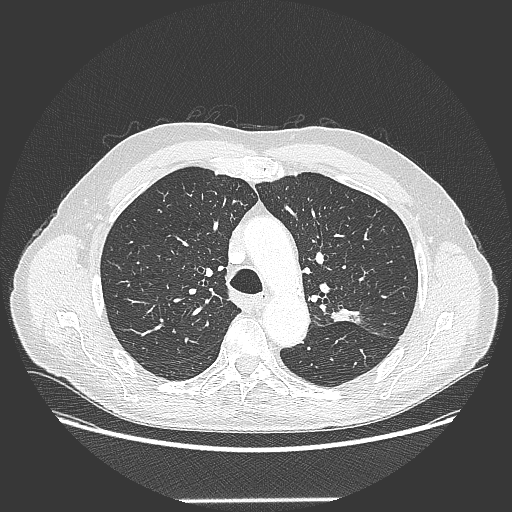
Computed tomography. The lung tumor is at 331:309:364:325.